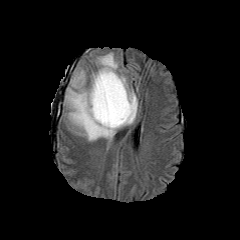
FLAIR MR.
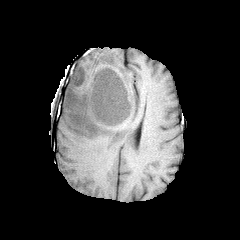
T1-weighted MR image.
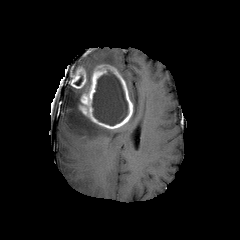
Post-contrast T1-weighted MR.
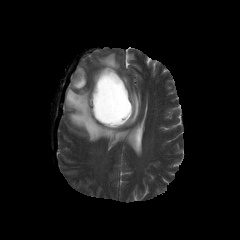
T2-weighted MR.
Head
Edema at l=95, t=52, r=118, b=68; l=63, t=73, r=137, b=149.
Non-enhancing tumor core at l=92, t=72, r=128, b=125.
Enhancing tumor at l=78, t=65, r=133, b=129; l=70, t=65, r=87, b=88.